Abdomen. Image width 383 mm. CT scan slice. Slice index 36.
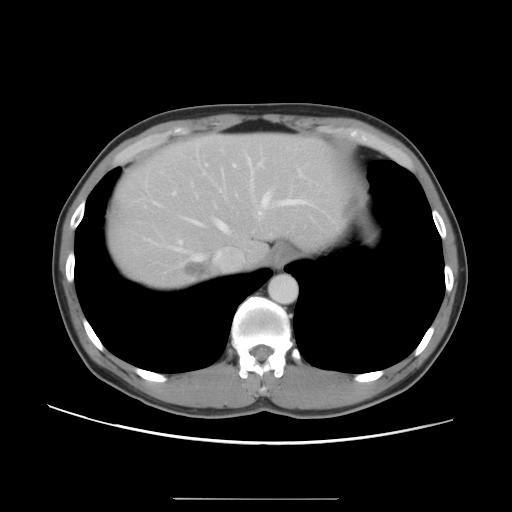 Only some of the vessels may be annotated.
14 hepatic vessel regions are bounded by <bbox>188, 219, 201, 224</bbox>, <bbox>220, 189, 222, 190</bbox>, <bbox>259, 162, 262, 166</bbox>, <bbox>248, 158, 254, 173</bbox>, <bbox>312, 218, 314, 221</bbox>, <bbox>193, 254, 204, 260</bbox>, <bbox>214, 219, 230, 233</bbox>, <bbox>252, 184, 253, 187</bbox>, <bbox>179, 240, 182, 243</bbox>, <bbox>254, 191, 308, 218</bbox>, <bbox>155, 202, 158, 204</bbox>, <bbox>298, 169, 300, 176</bbox>, <bbox>173, 192, 175, 194</bbox>, <bbox>217, 252, 219, 254</bbox>. The liver tumor is at <bbox>186, 264, 210, 278</bbox>.